Brain; Field of view 240x240 mm
FLAIR MR image.
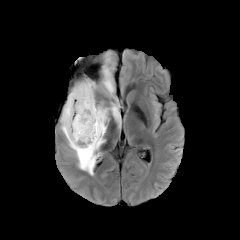
T1-weighted magnetic resonance.
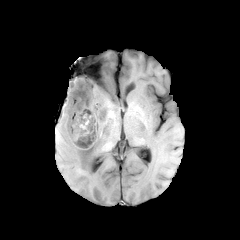
Post-contrast T1-weighted magnetic resonance.
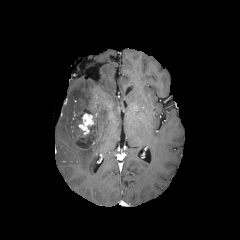
T2-weighted MR.
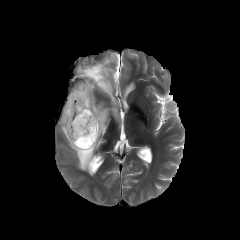
<segmentation>
  <edema>region(60, 60, 121, 175)</edema>
  <enhancing_tumor>region(78, 113, 94, 134)</enhancing_tumor>
  <non-enhancing_tumor_core>region(76, 122, 96, 148); region(79, 104, 97, 123)</non-enhancing_tumor_core>
</segmentation>